FLAIR magnetic resonance.
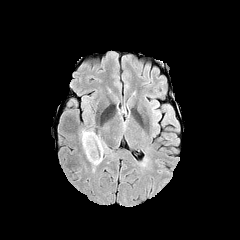
T1-weighted magnetic resonance.
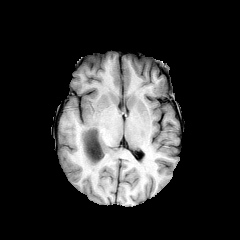
Post-contrast T1-weighted MR image.
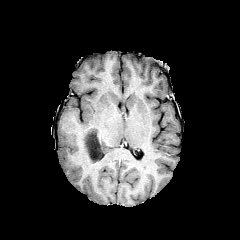
T2-weighted MRI.
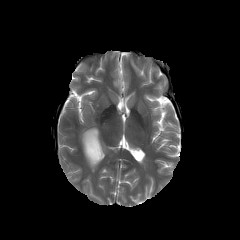
non-enhancing_tumor_core:
  - {"x1": 84, "y1": 130, "x2": 103, "y2": 161}
edema:
  - {"x1": 97, "y1": 134, "x2": 107, "y2": 156}
  - {"x1": 80, "y1": 129, "x2": 103, "y2": 171}